FLAIR MR.
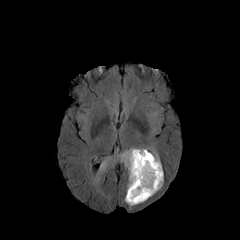
T1-weighted MR image.
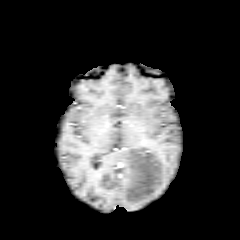
Post-contrast T1-weighted MR image.
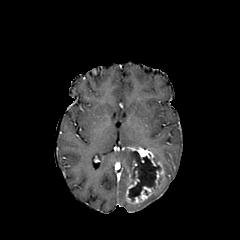
T2-weighted MRI.
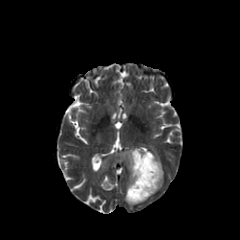
Brain
Edema = [x1=99, y1=159, x2=108, y2=170], [x1=124, y1=195, x2=145, y2=206], [x1=140, y1=147, x2=162, y2=169], [x1=117, y1=150, x2=134, y2=164], [x1=148, y1=175, x2=163, y2=197].
Enhancing tumor = [x1=126, y1=170, x2=164, y2=202], [x1=128, y1=147, x2=160, y2=166].
Non-enhancing tumor core = [x1=125, y1=151, x2=160, y2=200].